Abdomen | Image size 512x512 | CT | Slice 181/432 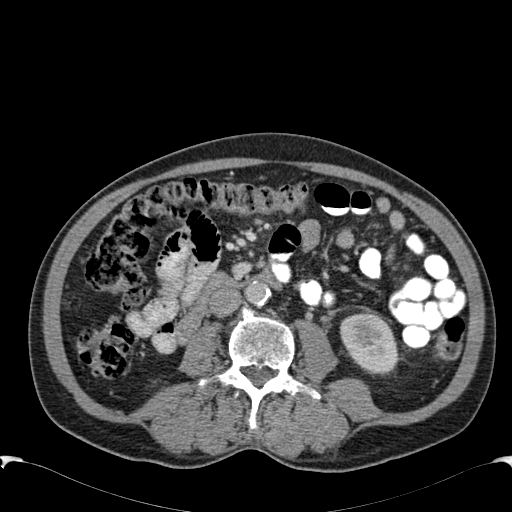

Kidney at {"x1": 339, "y1": 315, "x2": 397, "y2": 373}.